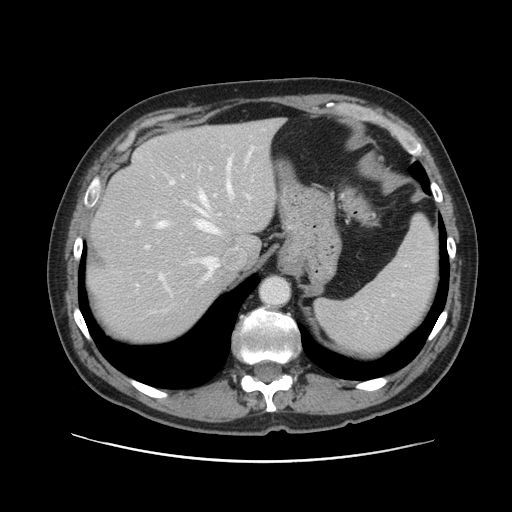

Abdomen. CT scan slice. Image size 512x512.
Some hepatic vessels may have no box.
The largest 15 hepatic vessel regions (of 16) are bounded by l=195, t=220, r=217, b=232; l=170, t=180, r=173, b=184; l=246, t=155, r=249, b=162; l=226, t=178, r=230, b=191; l=246, t=196, r=249, b=198; l=197, t=257, r=217, b=279; l=146, t=246, r=149, b=248; l=136, t=221, r=139, b=223; l=159, t=274, r=163, b=280; l=183, t=200, r=187, b=202; l=251, t=147, r=254, b=149; l=195, t=206, r=205, b=214; l=157, t=222, r=167, b=226; l=199, t=191, r=206, b=204; l=227, t=158, r=230, b=170.